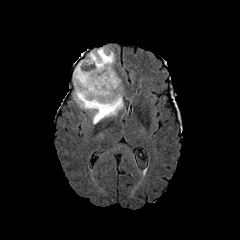
FLAIR magnetic resonance.
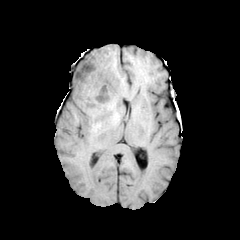
T1-weighted MR of the same slice.
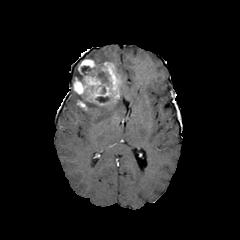
Post-contrast T1-weighted magnetic resonance.
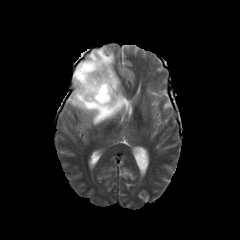
T2-weighted MRI.
Head.
Non-enhancing tumor core: bounding box (x1=97, y1=96, x2=109, y2=102), (x1=74, y1=67, x2=81, y2=80).
Edema: bounding box (x1=84, y1=84, x2=124, y2=124), (x1=87, y1=46, x2=114, y2=65), (x1=70, y1=91, x2=84, y2=109).
Enhancing tumor: bounding box (x1=73, y1=58, x2=120, y2=105), (x1=77, y1=100, x2=87, y2=109).